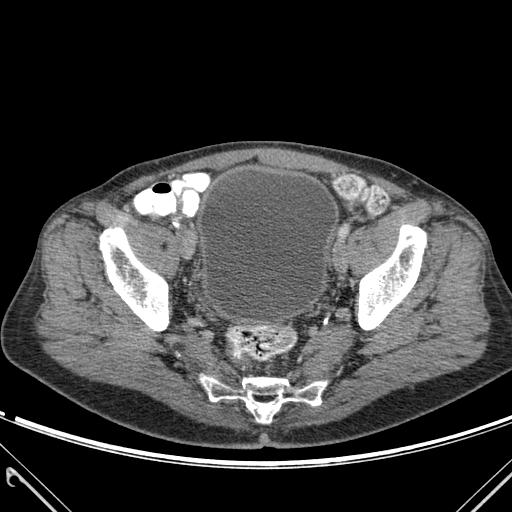
CT scan slice. Image size 512x512. bone: [201,376,326,422], [358,225,426,329], [100,228,168,330] | urinary bladder: [201,170,335,320]